FLAIR magnetic resonance.
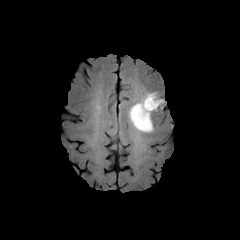
T1-weighted MR image.
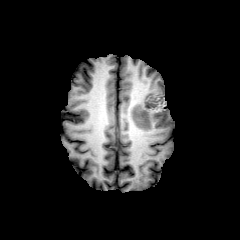
Post-contrast T1-weighted magnetic resonance.
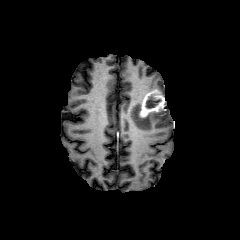
T2-weighted MR image.
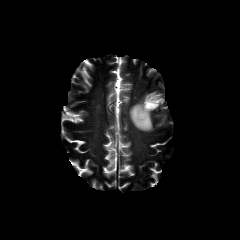
Head.
Enhancing tumor at box(139, 91, 164, 118).
Edema at box(128, 94, 155, 132).
Non-enhancing tumor core at box(146, 95, 160, 107).